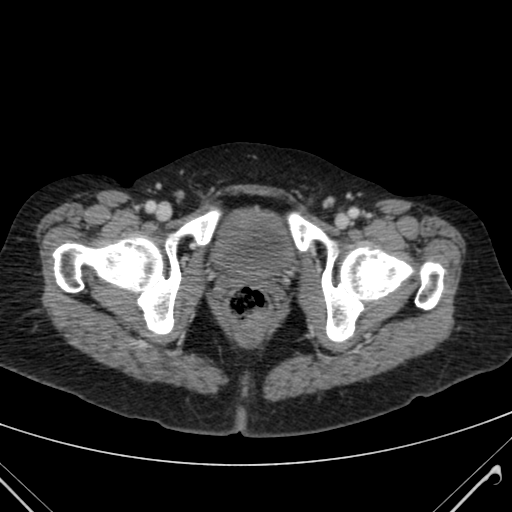

Image size 512x512, CT scan slice

{
  "urinary_bladder": [
    "213, 209, 299, 281"
  ]
}